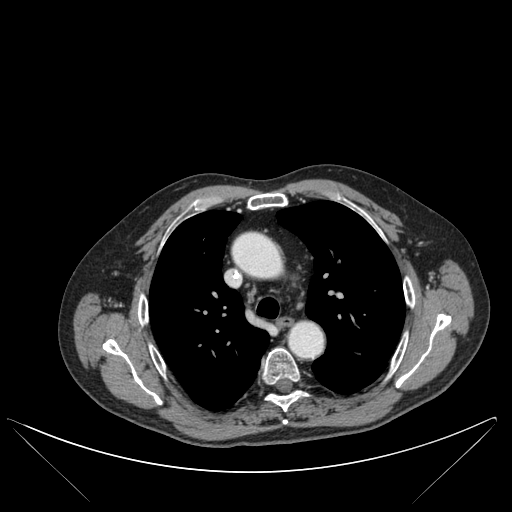

Chest. CT.
10 bone regions are bounded by 103 339 161 404, 396 314 451 387, 149 345 165 375, 138 294 148 324, 265 390 308 410, 403 277 414 306, 248 193 287 209, 389 333 407 375, 263 348 299 383, 361 210 381 234. 3 lung regions are bounded by 149 210 269 410, 276 200 404 393, 257 298 278 318.